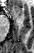

34x53 px | MR | Medial temporal lobe
The anterior hippocampus is at x1=13, y1=6, x2=22, y2=17.